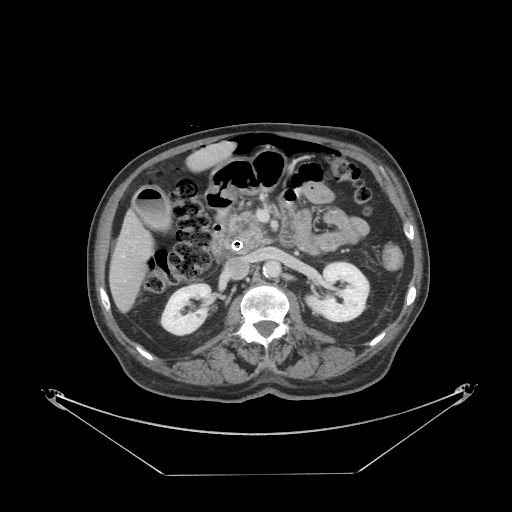

CT
pancreas: [x1=228, y1=212, x2=264, y2=252] | pancreatic tumor: [x1=235, y1=221, x2=249, y2=231]